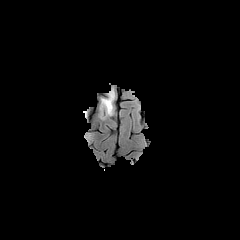
FLAIR MR.
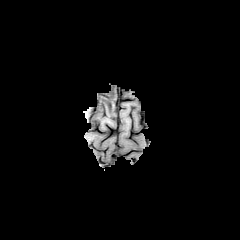
T1-weighted MR.
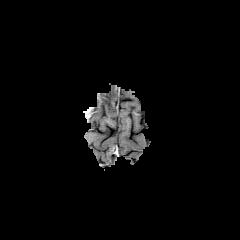
Post-contrast T1-weighted MRI of the same slice.
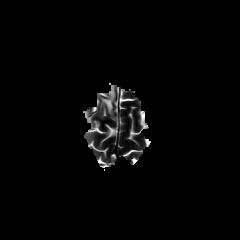
T2-weighted MR.
Brain.
{"edema": ["bbox(100, 108, 107, 119)"], "non-enhancing_tumor_core": ["bbox(100, 92, 114, 115)"]}